FLAIR magnetic resonance.
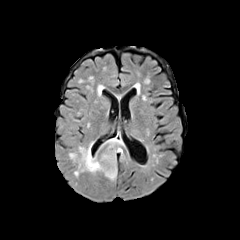
T1-weighted MRI.
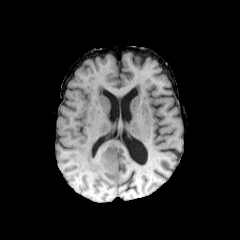
Post-contrast T1-weighted MR image.
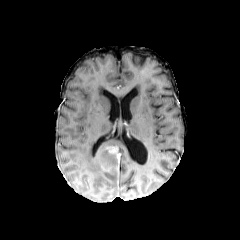
T2-weighted MR image.
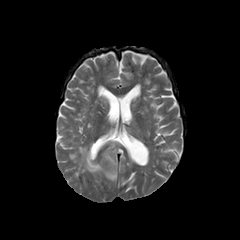
240x240 px, Head
Edema at 69 141 116 180, 98 131 125 159.
Enhancing tumor at 106 146 120 173, 101 164 110 171.
Non-enhancing tumor core at 99 147 117 176.